FLAIR MRI.
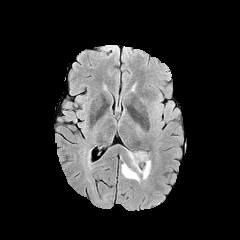
T1-weighted magnetic resonance.
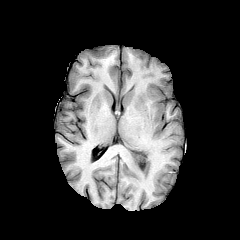
Post-contrast T1-weighted MRI.
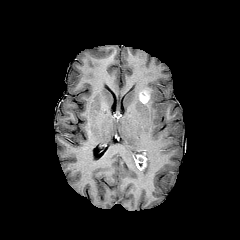
T2-weighted MR image.
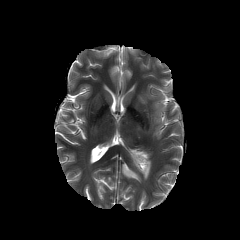
240x240 px. Brain.
2 edema regions are bounded by x1=126 y1=149 x2=151 y2=179, x1=121 y1=162 x2=140 y2=182. 2 enhancing tumor regions appear at x1=135 y1=155 x2=146 y2=169, x1=139 y1=90 x2=149 y2=103.